FLAIR MRI.
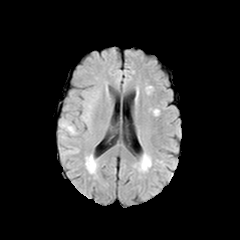
T1-weighted MRI.
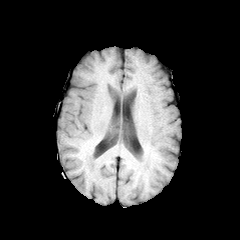
Post-contrast T1-weighted magnetic resonance.
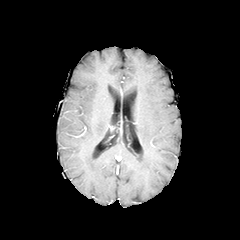
T2-weighted MR image.
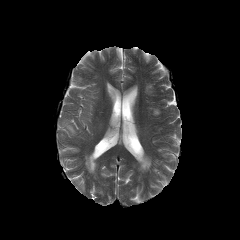
Brain
3 edema regions are located at l=86, t=103, r=92, b=120; l=61, t=148, r=78, b=154; l=59, t=121, r=76, b=134.